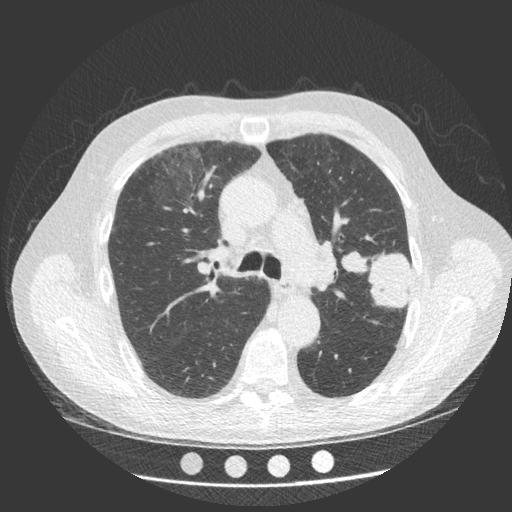

CT | Thorax | 512x512
lung tumor: box=[341, 249, 410, 310]